Brain; Field of view 240 mm wide, 1.00 mm slice spacing
FLAIR MR.
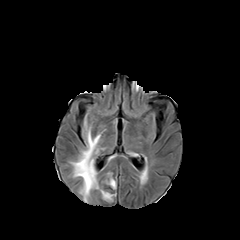
T1-weighted MRI.
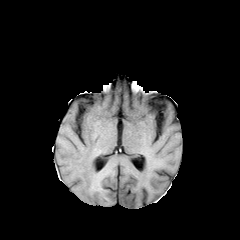
Post-contrast T1-weighted magnetic resonance.
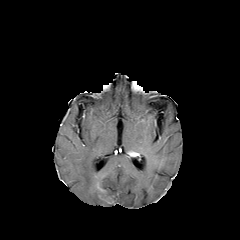
T2-weighted MR image.
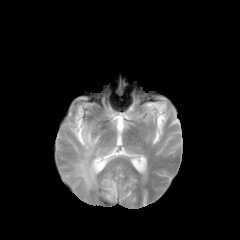
The edema is at box=[71, 121, 116, 201].